Slice 116 of 131, Abdomen, CT slice 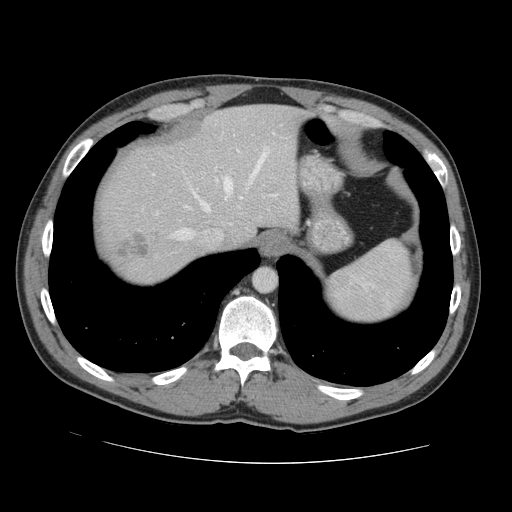 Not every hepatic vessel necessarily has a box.
Annotated regions:
- liver tumor: x1=116 y1=231 x2=158 y2=257
- hepatic vessel (most prominent 15 of 16): x1=272 y1=133 x2=274 y2=134, x1=171 y1=228 x2=193 y2=238, x1=215 y1=166 x2=216 y2=168, x1=191 y1=189 x2=209 y2=210, x1=248 y1=146 x2=269 y2=184, x1=223 y1=177 x2=231 y2=199, x1=262 y1=195 x2=264 y2=197, x1=239 y1=196 x2=241 y2=198, x1=270 y1=194 x2=277 y2=196, x1=152 y1=173 x2=154 y2=175, x1=155 y1=213 x2=158 y2=214, x1=237 y1=150 x2=238 y2=152, x1=215 y1=179 x2=217 y2=183, x1=183 y1=206 x2=189 y2=208, x1=185 y1=178 x2=187 y2=180